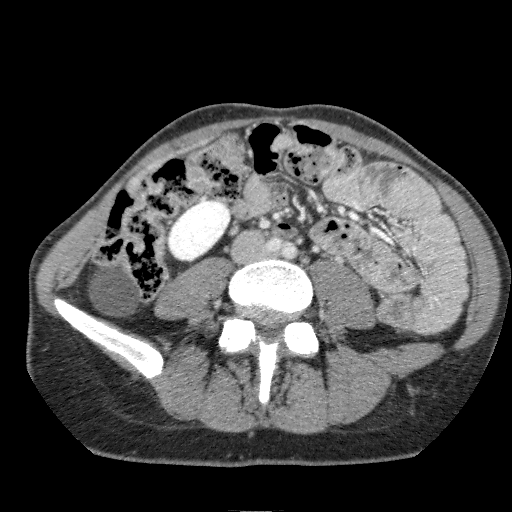

512x512 | Computed tomography
2 liver regions are located at {"x1": 127, "y1": 157, "x2": 169, "y2": 191}, {"x1": 178, "y1": 140, "x2": 211, "y2": 154}. The kidney lies within {"x1": 169, "y1": 201, "x2": 229, "y2": 259}.